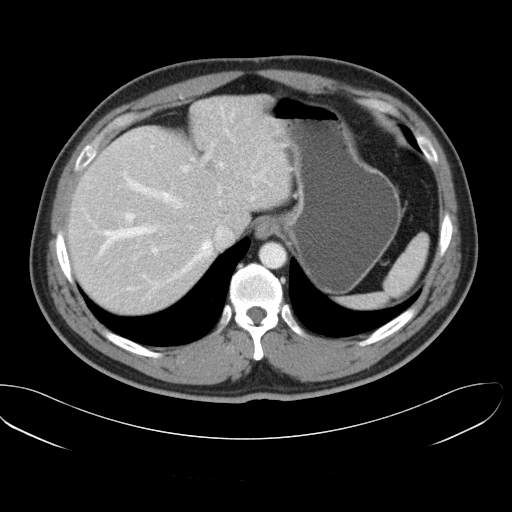

CT
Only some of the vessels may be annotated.
The most prominent 15 hepatic vessel regions (of 31) are bounded by <box>141,275,147,279</box>, <box>221,107,223,116</box>, <box>93,222,96,229</box>, <box>181,165,188,171</box>, <box>214,226,232,246</box>, <box>168,240,212,281</box>, <box>125,213,134,221</box>, <box>228,109,234,120</box>, <box>122,171,183,208</box>, <box>225,129,229,135</box>, <box>217,185,221,194</box>, <box>252,169,267,179</box>, <box>151,245,172,253</box>, <box>98,224,158,256</box>, <box>144,283,158,298</box>.